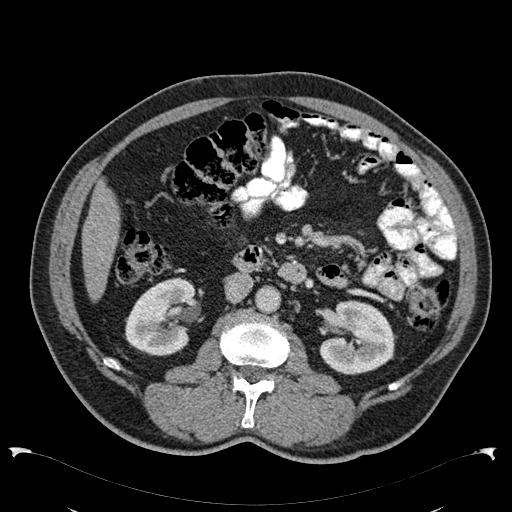

CT

kidney: 320, 301, 394, 374; 125, 278, 197, 355 | liver: 83, 179, 120, 301